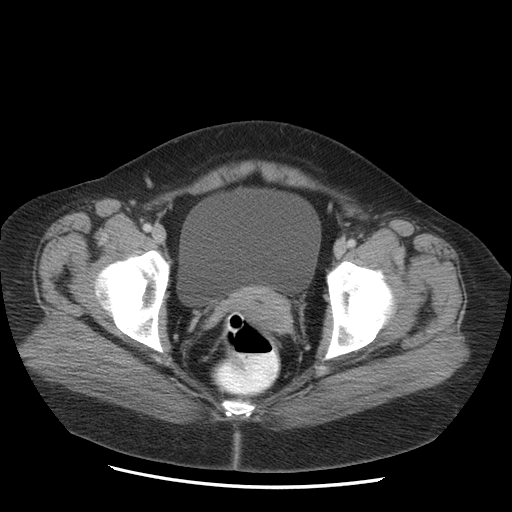

CT. The urinary bladder lies within (179, 186, 319, 304).